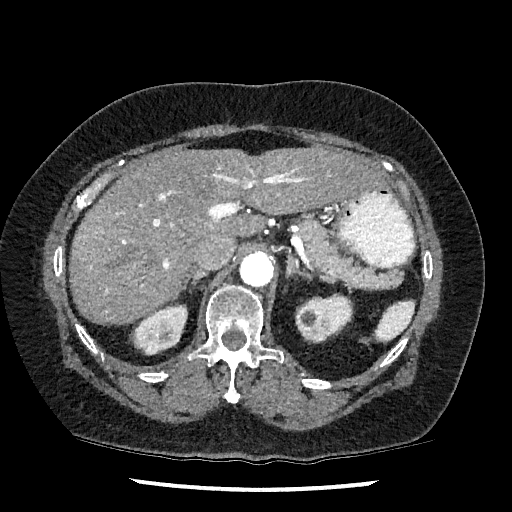
Abdomen. 512x512. Computed tomography.

kidney:
  - left=300, top=296, right=351, bottom=341
  - left=135, top=305, right=186, bottom=354
liver:
  - left=69, top=148, right=386, bottom=323